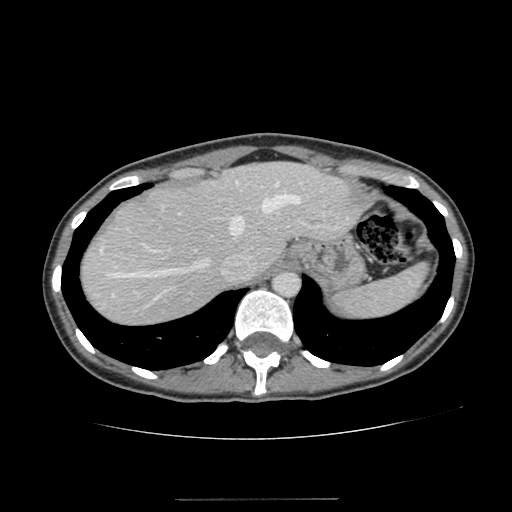
Computed tomography

• liver: l=81, t=162, r=361, b=327